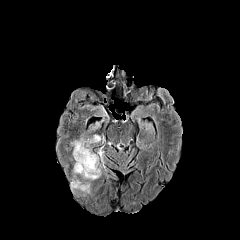
FLAIR MR image.
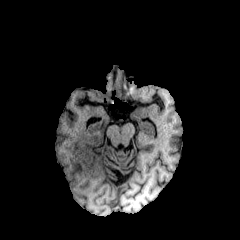
T1-weighted MR.
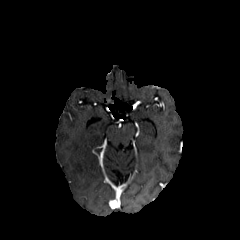
Same slice, post-contrast T1-weighted magnetic resonance.
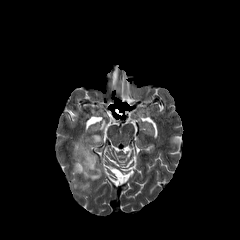
T2-weighted MR image.
2 edema regions are located at box(71, 177, 89, 192); box(70, 135, 100, 179).